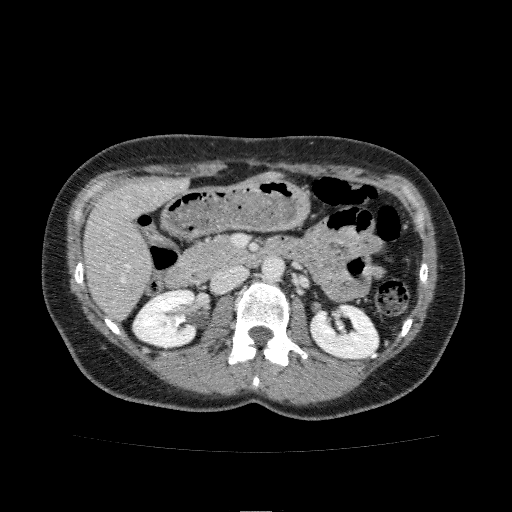 CT image | Image size 512x512
<segmentation>
  <liver>(left=243, top=172, right=281, bottom=185), (left=84, top=178, right=188, bottom=319)</liver>
  <kidney>(left=133, top=290, right=194, bottom=347), (left=311, top=305, right=378, bottom=358)</kidney>
</segmentation>